FLAIR MR image.
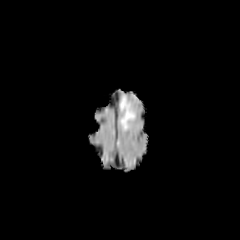
T1-weighted magnetic resonance.
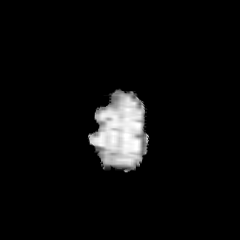
Post-contrast T1-weighted magnetic resonance.
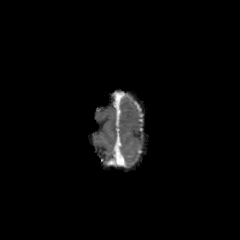
T2-weighted MR.
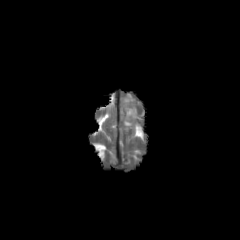
240x240 px
The edema is located at bbox=[120, 97, 135, 128].